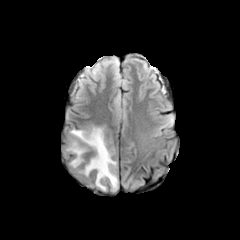
FLAIR MR image.
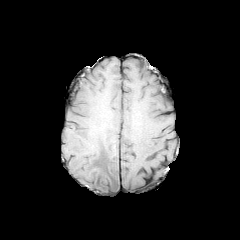
T1-weighted magnetic resonance of the same slice.
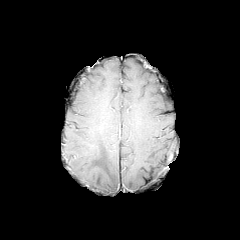
Post-contrast T1-weighted MRI.
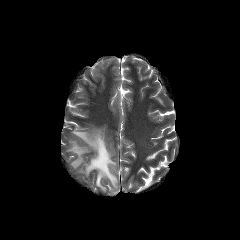
T2-weighted MR image of the same slice.
<segmentation>
  <edema>(x1=68, y1=141, x2=85, y2=167), (x1=71, y1=127, x2=118, y2=191)</edema>
</segmentation>